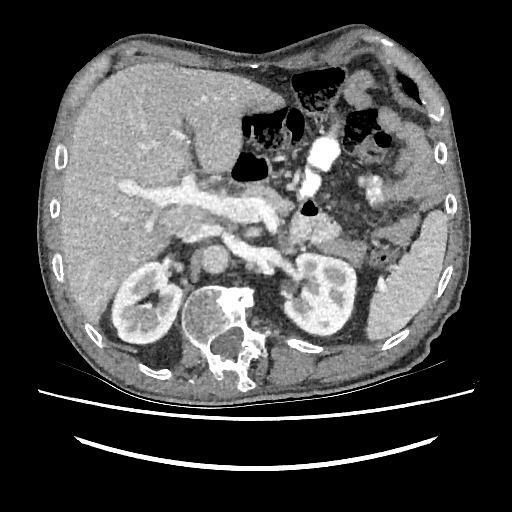

Computed tomography | Image size 512x512
Liver = box(62, 63, 282, 322).
Kidney = box(285, 253, 355, 334); box(112, 262, 181, 343).